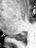

MR image; Hippocampus
Posterior hippocampus: x1=12, y1=33, x2=26, y2=40.